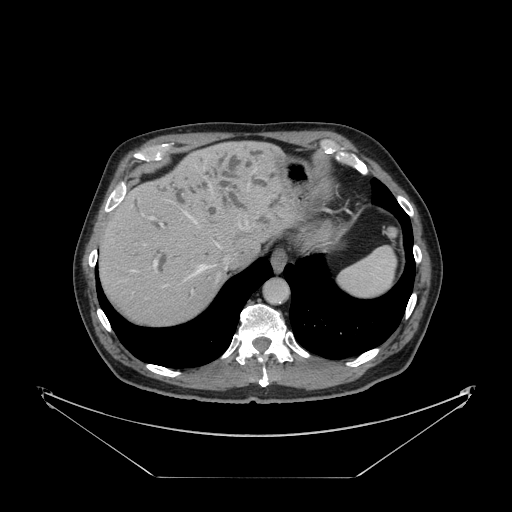
512x512. Computed tomography. Abdomen. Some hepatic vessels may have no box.
11 hepatic vessel regions are located at <bbox>183, 279, 184, 281</bbox>, <bbox>131, 270, 133, 271</bbox>, <bbox>209, 186, 212, 191</bbox>, <bbox>149, 217, 153, 218</bbox>, <bbox>239, 221, 247, 229</bbox>, <bbox>153, 260, 156, 270</bbox>, <bbox>160, 224, 162, 225</bbox>, <bbox>215, 243, 219, 246</bbox>, <bbox>248, 184, 248, 188</bbox>, <bbox>184, 212, 196, 223</bbox>, <bbox>191, 265, 207, 275</bbox>.